Abdomen | CT slice

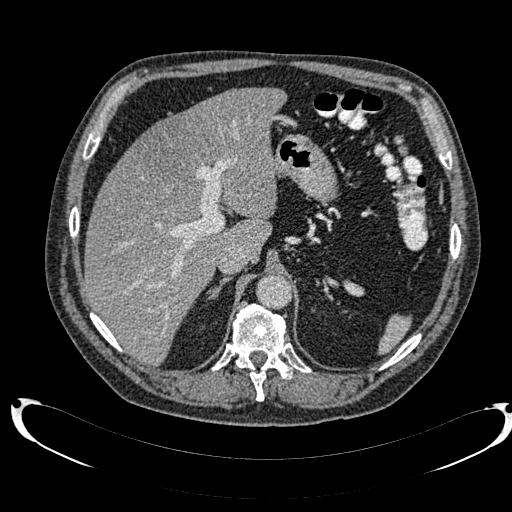 <segmentation>
  <focal_liver_lesion>{"x1": 134, "y1": 117, "x2": 206, "y2": 183}</focal_liver_lesion>
  <liver>{"x1": 84, "y1": 88, "x2": 286, "y2": 366}</liver>
</segmentation>